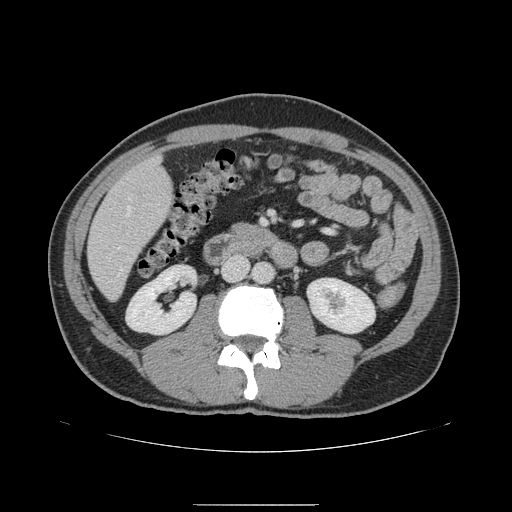

Computed tomography.
pancreas:
  - [231, 223, 276, 245]